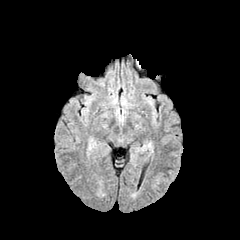
FLAIR MR image.
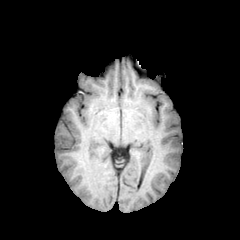
T1-weighted MRI of the same slice.
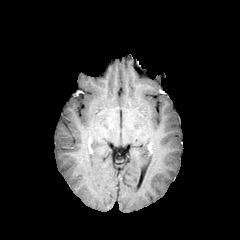
Same slice, post-contrast T1-weighted MR.
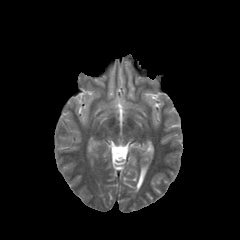
T2-weighted MR of the same slice.
240x240 px.
- edema: region(111, 96, 128, 107)